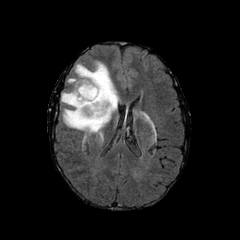
FLAIR MR image.
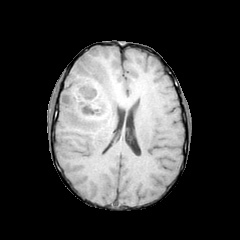
T1-weighted MR image.
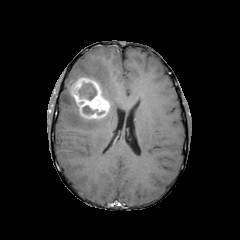
Post-contrast T1-weighted magnetic resonance of the same slice.
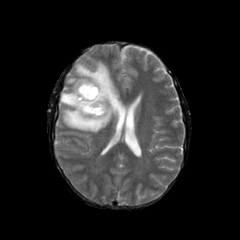
T2-weighted magnetic resonance.
{
  "enhancing_tumor": [
    "71,77,109,118"
  ],
  "non-enhancing_tumor_core": [
    "78,83,96,100",
    "83,105,104,119"
  ],
  "edema": [
    "61,62,118,132"
  ]
}